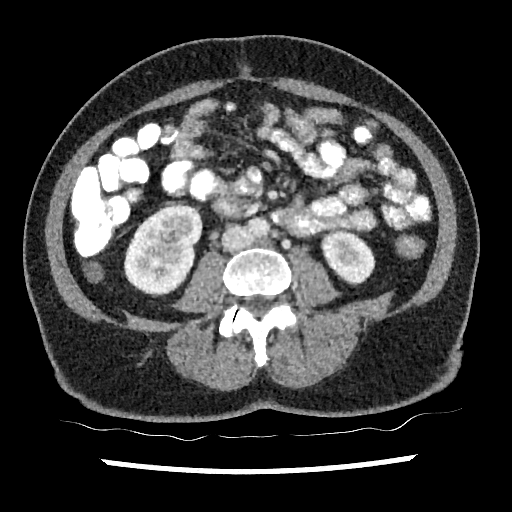 Abdomen; CT
2 kidney regions appear at 323 233 373 282, 125 206 201 293.